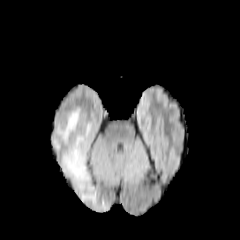
FLAIR MR.
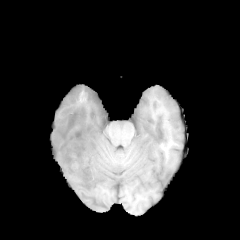
T1-weighted MR image.
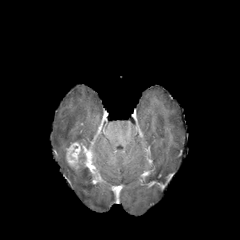
Same slice, post-contrast T1-weighted magnetic resonance.
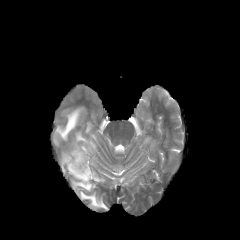
T2-weighted magnetic resonance.
* non-enhancing tumor core: x1=69, y1=163, x2=85, y2=174
* enhancing tumor: x1=65, y1=141, x2=89, y2=170
* edema: x1=60, y1=151, x2=106, y2=208; x1=76, y1=133, x2=87, y2=160; x1=53, y1=107, x2=84, y2=151